CT, Slice 187/424

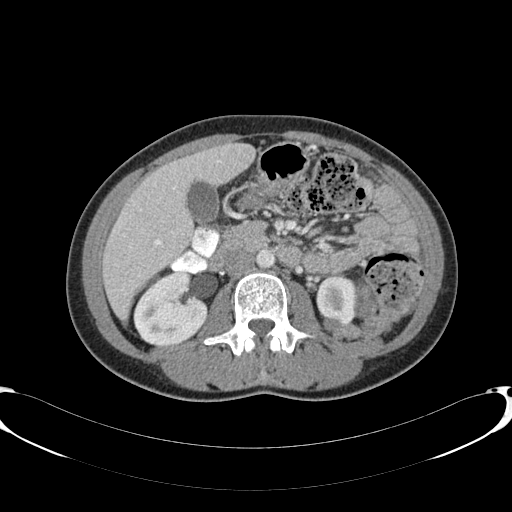 Liver: (103, 143, 253, 317).
Kidney: (134, 271, 206, 344), (317, 277, 354, 324).